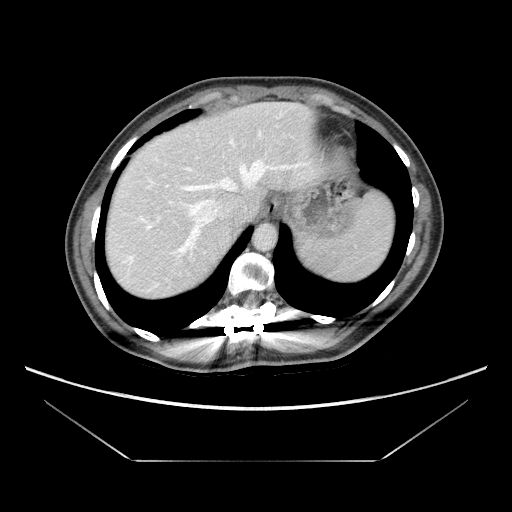

CT scan slice
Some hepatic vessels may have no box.
hepatic vessel: (left=183, top=167, right=195, bottom=172), (left=166, top=185, right=168, bottom=187), (left=170, top=202, right=173, bottom=204), (left=179, top=177, right=237, bottom=191), (left=233, top=145, right=234, bottom=147), (left=259, top=133, right=260, bottom=135), (left=170, top=199, right=230, bottom=260), (left=238, top=159, right=306, bottom=188), (left=155, top=283, right=157, bottom=285)